Medial temporal lobe; Magnetic resonance
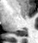
posterior_hippocampus:
  - [15, 29, 25, 36]